FLAIR magnetic resonance.
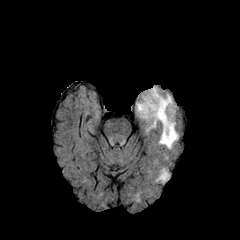
T1-weighted MR.
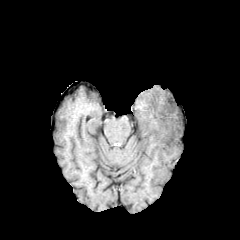
Post-contrast T1-weighted MR image.
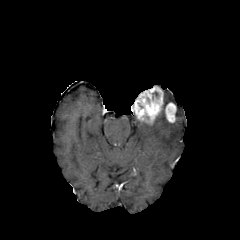
T2-weighted MR image.
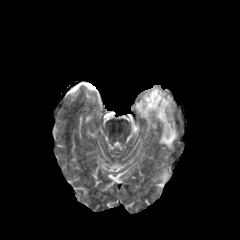
Brain.
3 edema regions are located at (x1=151, y1=116, x2=178, y2=149), (x1=164, y1=93, x2=172, y2=103), (x1=158, y1=168, x2=168, y2=181). The enhancing tumor is located at (x1=133, y1=86, x2=175, y2=125).